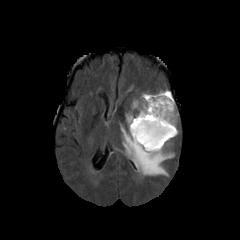
FLAIR MRI.
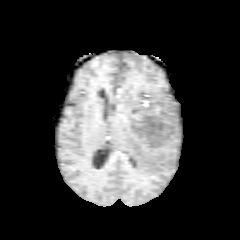
T1-weighted MRI.
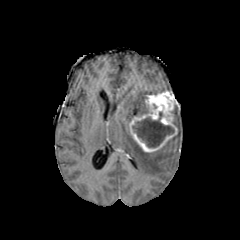
Post-contrast T1-weighted MR.
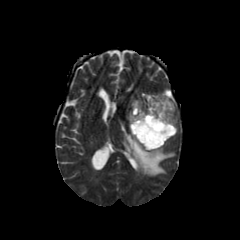
T2-weighted MR image.
Head.
Non-enhancing tumor core: bounding box left=132, top=116, right=174, bottom=147.
Enhancing tumor: bounding box left=129, top=90, right=177, bottom=152.
Edema: bounding box left=126, top=112, right=134, bottom=126; left=131, top=100, right=147, bottom=115; left=121, top=126, right=174, bottom=175.